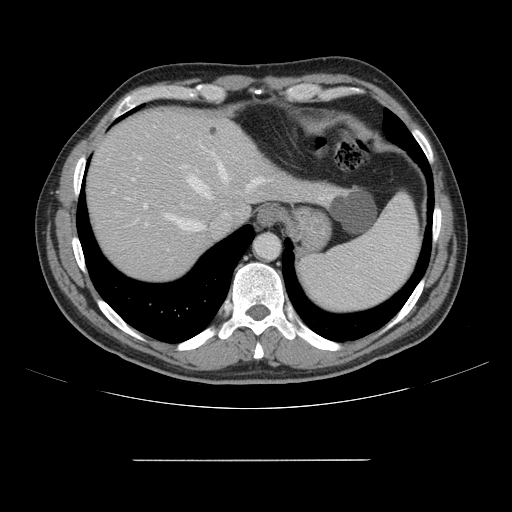
Image size 512x512 | CT scan slice
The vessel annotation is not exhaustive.
Findings:
• hepatic vessel: (x1=134, y1=218, x2=138, y2=222), (x1=138, y1=157, x2=141, y2=158), (x1=210, y1=151, x2=214, y2=155), (x1=246, y1=177, x2=262, y2=191), (x1=144, y1=204, x2=146, y2=207), (x1=185, y1=165, x2=187, y2=166), (x1=177, y1=136, x2=179, y2=137), (x1=145, y1=222, x2=146, y2=226), (x1=126, y1=198, x2=128, y2=199), (x1=194, y1=223, x2=204, y2=231), (x1=131, y1=178, x2=133, y2=180), (x1=201, y1=145, x2=205, y2=149), (x1=163, y1=213, x2=188, y2=228), (x1=218, y1=161, x2=226, y2=179)